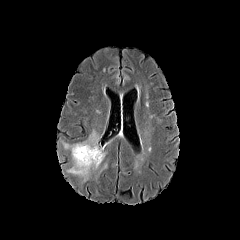
FLAIR MRI.
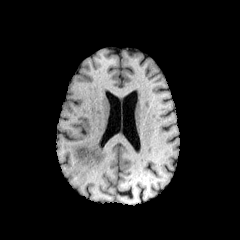
T1-weighted MRI of the same slice.
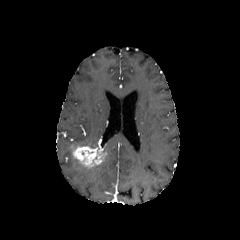
Post-contrast T1-weighted magnetic resonance.
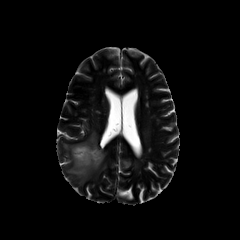
Same slice, T2-weighted MR image.
Brain
<segmentation>
  <enhancing_tumor>x1=72 y1=139 x2=105 y2=168</enhancing_tumor>
  <edema>x1=63 y1=131 x2=99 y2=183</edema>
</segmentation>